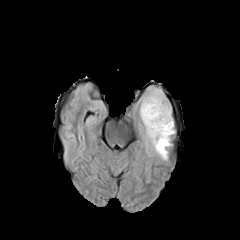
FLAIR magnetic resonance.
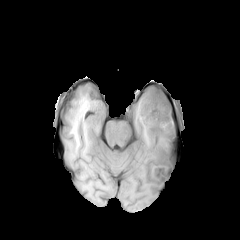
T1-weighted MR image of the same slice.
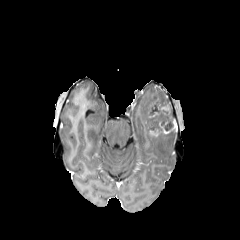
Same slice, post-contrast T1-weighted magnetic resonance.
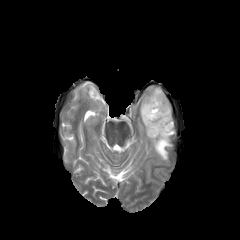
T2-weighted MR image of the same slice.
Non-enhancing tumor core = [144,86,175,137].
Edema = [135,85,175,162].